Image size 320x320. Field of view 400x400 mm. Magnetic resonance.
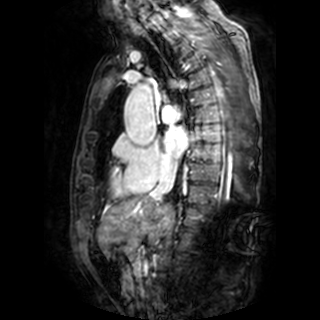 The left atrium lies within region(163, 128, 188, 157).